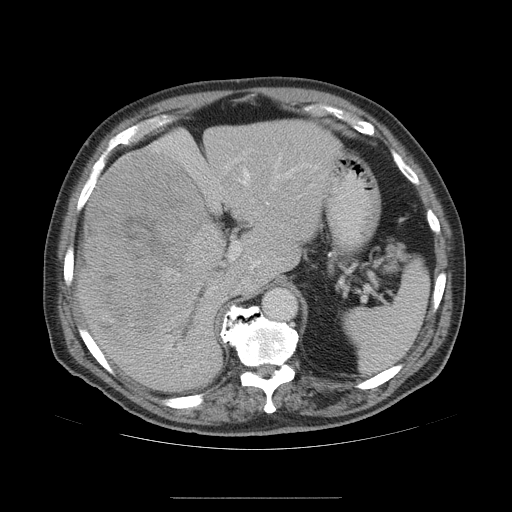
Abdomen. CT slice. 512x512.
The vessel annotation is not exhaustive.
Principal 15 of 20 hepatic vessel regions — [x1=273, y1=153, x2=281, y2=170], [x1=195, y1=316, x2=197, y2=318], [x1=286, y1=168, x2=295, y2=176], [x1=250, y1=259, x2=259, y2=272], [x1=276, y1=172, x2=278, y2=178], [x1=214, y1=202, x2=218, y2=207], [x1=262, y1=255, x2=267, y2=261], [x1=229, y1=242, x2=241, y2=259], [x1=273, y1=188, x2=276, y2=189], [x1=231, y1=158, x2=242, y2=162], [x1=225, y1=163, x2=229, y2=173], [x1=238, y1=169, x2=249, y2=184], [x1=212, y1=179, x2=226, y2=192], [x1=255, y1=212, x2=257, y2=214], [x1=164, y1=344, x2=171, y2=351].
Liver tumor — [x1=77, y1=151, x2=208, y2=338].